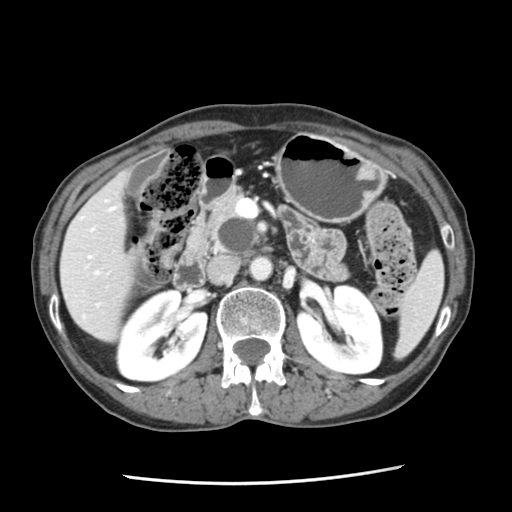
Image size 512x512. Computed tomography.
pancreatic tumor: 219, 219, 252, 251 | pancreas: 208, 197, 257, 255